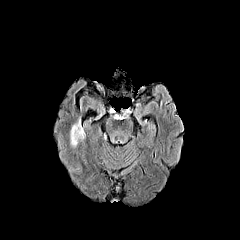
FLAIR MR image.
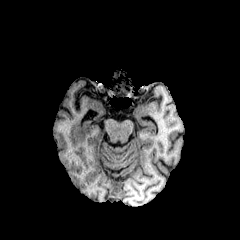
Same slice, T1-weighted MR image.
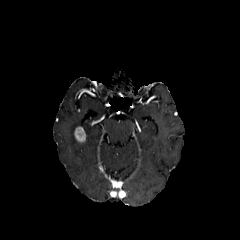
Same slice, post-contrast T1-weighted MR image.
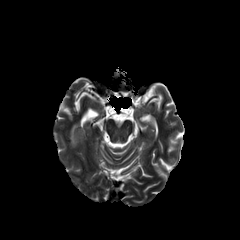
T2-weighted MR.
Head
Findings:
- edema: {"x1": 69, "y1": 120, "x2": 81, "y2": 147}
- enhancing tumor: {"x1": 74, "y1": 126, "x2": 85, "y2": 143}